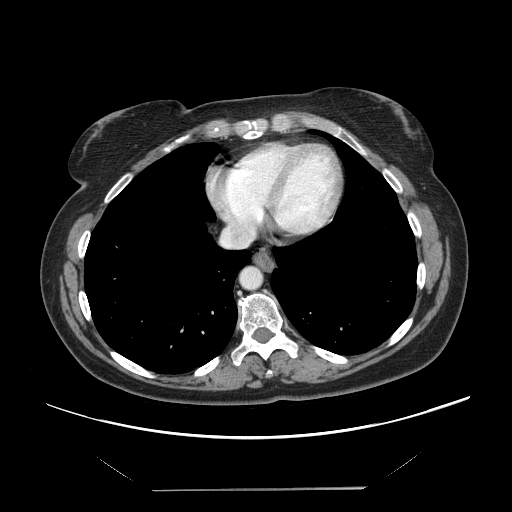 512x512 px. CT.
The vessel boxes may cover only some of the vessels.
Hepatic vessel: 224,229,240,242.